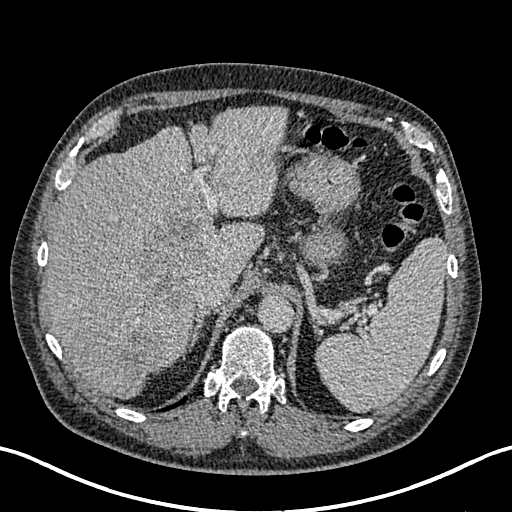
Abdomen, 512x512, CT slice

{
  "liver": [
    "[x1=190, y1=107, x2=287, y2=218]",
    "[x1=46, y1=126, x2=263, y2=397]"
  ],
  "hepatic_lesion": [
    "[x1=136, y1=216, x2=217, y2=311]",
    "[x1=120, y1=328, x2=162, y2=383]",
    "[x1=230, y1=150, x2=264, y2=184]"
  ]
}